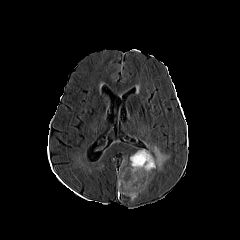
FLAIR MR.
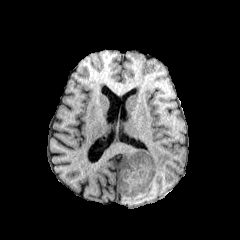
Same slice, T1-weighted magnetic resonance.
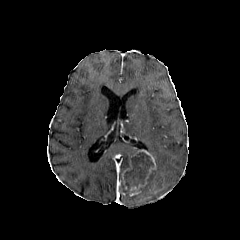
Same slice, post-contrast T1-weighted MR image.
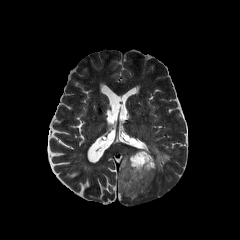
T2-weighted magnetic resonance.
Brain.
non-enhancing tumor core: rect(121, 152, 156, 195) | edema: rect(143, 142, 169, 171) | enhancing tumor: rect(119, 148, 157, 195); rect(129, 178, 146, 196)